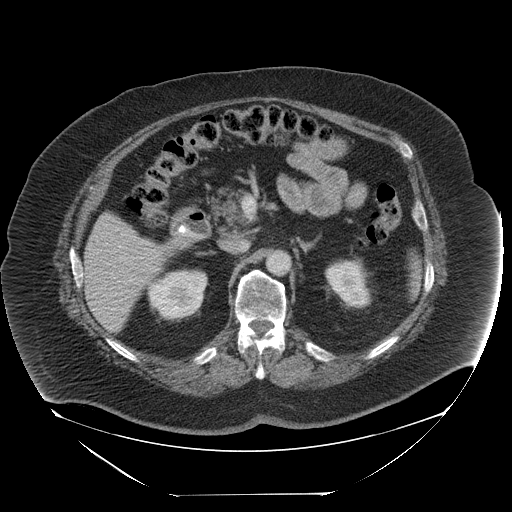

Abdomen, CT slice, Image size 512x512
<segmentation>
  <spleen>405 253 420 298</spleen>
</segmentation>